FLAIR MR.
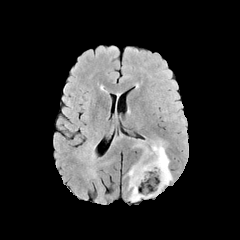
T1-weighted MR.
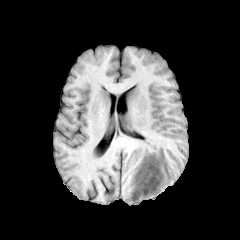
Post-contrast T1-weighted MR image.
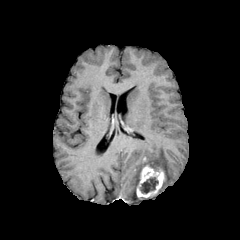
T2-weighted MR.
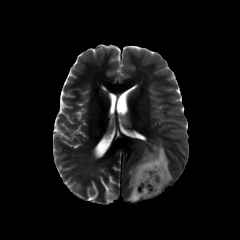
Image size 240x240
2 edema regions appear at x1=145 y1=142 x2=172 y2=194, x1=127 y1=161 x2=141 y2=202. The enhancing tumor lies within x1=136 y1=164 x2=165 y2=198. 2 non-enhancing tumor core regions are located at x1=142 y1=161 x2=163 y2=169, x1=139 y1=178 x2=158 y2=193.